MRI slice | Medial temporal lobe 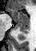
<segmentation>
  <anterior_hippocampus>l=9, t=9, r=29, b=22</anterior_hippocampus>
  <posterior_hippocampus>l=17, t=23, r=30, b=34</posterior_hippocampus>
</segmentation>